Field of view 421x421 mm. CT slice.
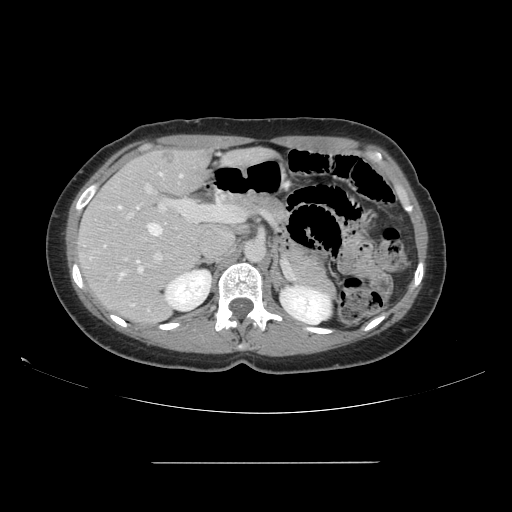
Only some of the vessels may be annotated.
Annotated regions:
• liver tumor: (162,151,178,164)
• hepatic vessel (largest 15 of 17): (137,206,138,208), (90,257,91,259), (179,174,182,177), (138,265,142,271), (118,272,124,280), (146,183,152,192), (159,172,162,175), (129,303,134,305), (136,260,139,264), (147,223,161,235), (118,205,121,209), (159,200,178,211), (154,254,161,261), (192,220,197,222), (127,213,132,217)